512x512 px, Abdomen, CT image 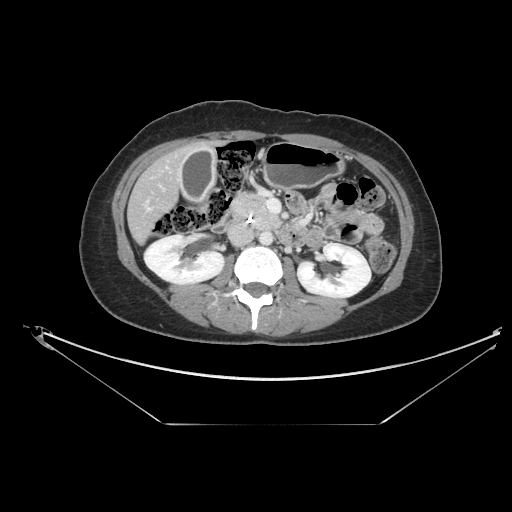
pancreatic tumor: bbox=[252, 199, 264, 212] | pancreas: bbox=[233, 193, 280, 228]